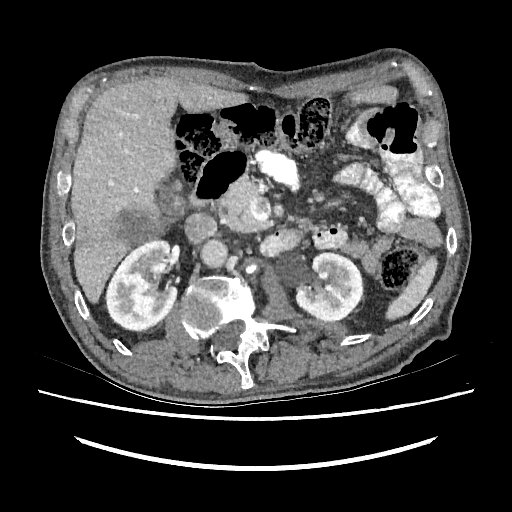

CT scan slice, Abdomen
{"hepatic_lesion": ["rect(110, 209, 161, 244)"], "kidney": ["rect(107, 241, 176, 330)", "rect(296, 253, 362, 320)"], "liver": ["rect(72, 78, 246, 303)"]}